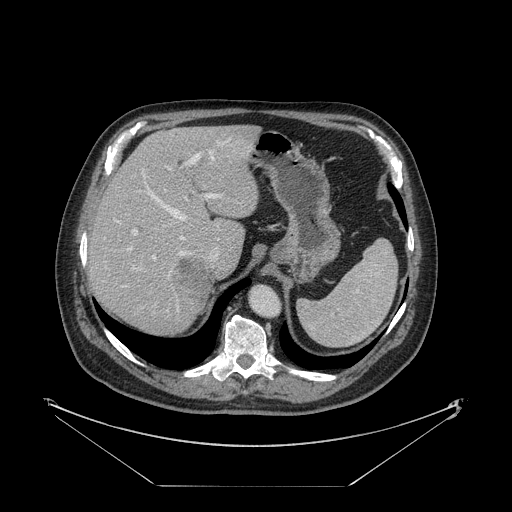

512x512 px; Liver; CT scan slice

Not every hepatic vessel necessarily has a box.
The liver tumor appears at left=176, top=258, right=211, bottom=302. 8 hepatic vessel regions are bounded by left=185, top=196, right=186, bottom=198; left=203, top=193, right=216, bottom=198; left=129, top=246, right=131, bottom=249; left=153, top=255, right=154, bottom=258; left=180, top=236, right=183, bottom=238; left=132, top=230, right=137, bottom=234; left=185, top=153, right=199, bottom=165; left=210, top=151, right=212, bottom=158.